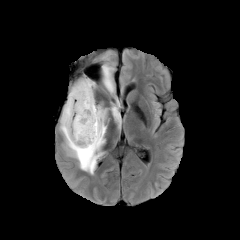
FLAIR magnetic resonance.
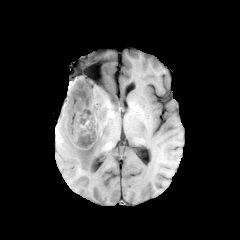
T1-weighted MR.
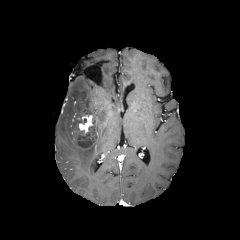
Post-contrast T1-weighted magnetic resonance of the same slice.
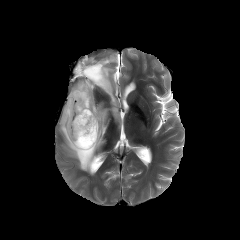
Same slice, T2-weighted MRI.
edema: 60, 78, 121, 174; 102, 60, 114, 94 | enhancing tumor: 78, 115, 92, 133 | non-enhancing tumor core: 77, 110, 98, 148